512x512. Image width 500 mm. CT slice. Abdomen. 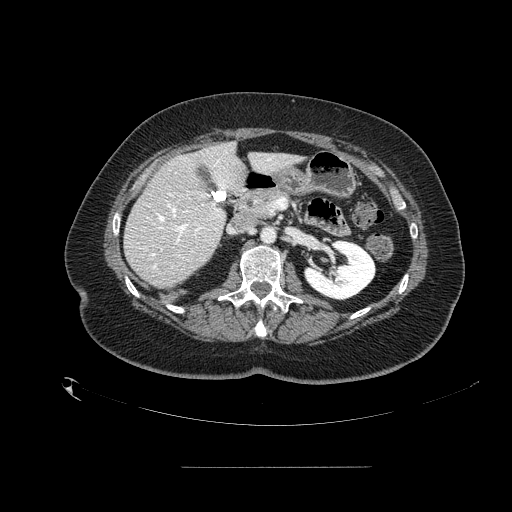
Pancreas: bbox=[234, 187, 284, 219].